512x512 px | Chest | CT scan slice
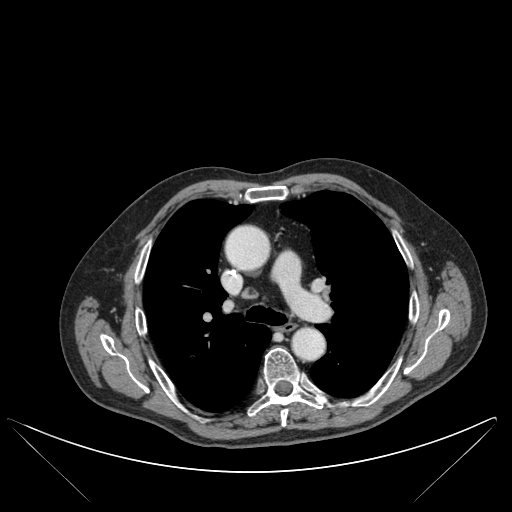

Annotated regions:
- lung: 281,190,408,397; 143,199,285,411
- bone: 248,348,326,425; 135,309,146,334; 149,360,182,408; 404,309,449,373; 409,293,419,321; 245,186,287,202; 352,359,401,405; 135,241,150,282; 100,334,148,392; 395,234,411,262